Brain. Image size 240x240.
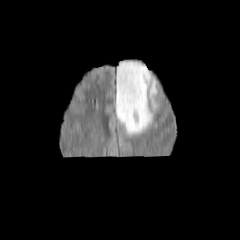
FLAIR MRI.
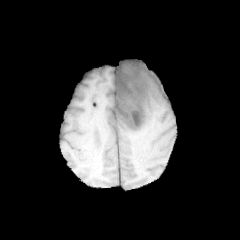
T1-weighted MR of the same slice.
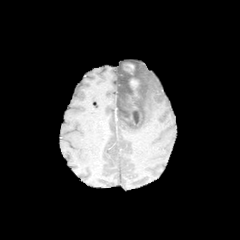
Post-contrast T1-weighted MRI.
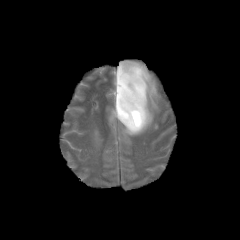
Same slice, T2-weighted MR image.
The enhancing tumor appears at (129,79,139,96). The non-enhancing tumor core appears at (119,63,142,126). The edema is at (115,60,157,135).